240x240 px. Slice 105 of 155. Brain.
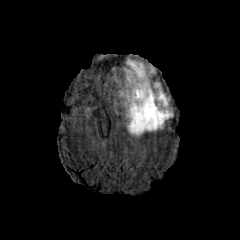
FLAIR MR.
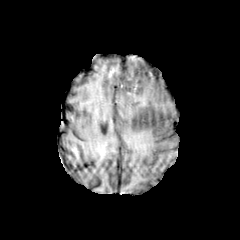
Same slice, T1-weighted MRI.
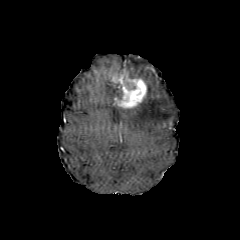
Same slice, post-contrast T1-weighted MR.
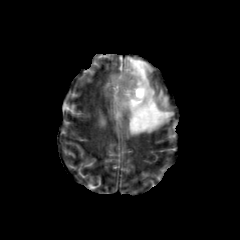
T2-weighted MRI.
edema:
  - (124,58,173,135)
enhancing_tumor:
  - (113,70,146,107)